Slice index 31; 512x512; Computed tomography; Image width 341 mm 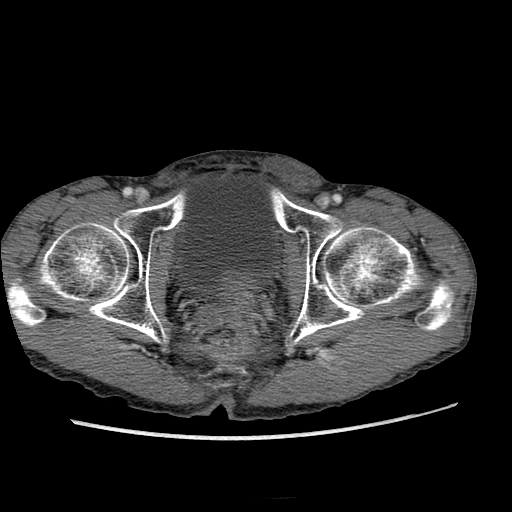
The urinary bladder is at {"x1": 172, "y1": 175, "x2": 283, "y2": 286}.